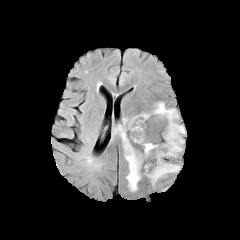
FLAIR magnetic resonance.
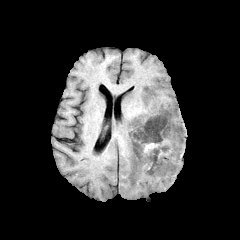
T1-weighted MR image of the same slice.
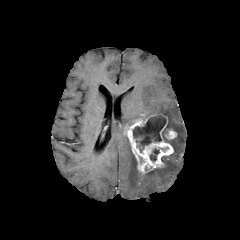
Post-contrast T1-weighted MR image.
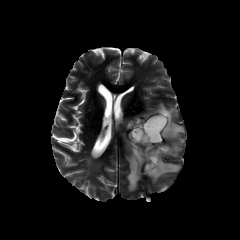
T2-weighted MRI of the same slice.
Brain | 240x240
non-enhancing_tumor_core:
  - x1=149, y1=147, x2=168, y2=162
  - x1=132, y1=115, x2=177, y2=152
edema:
  - x1=141, y1=102, x2=185, y2=157
  - x1=115, y1=124, x2=140, y2=191
  - x1=144, y1=162, x2=180, y2=183
enhancing_tumor:
  - x1=166, y1=130, x2=176, y2=138
  - x1=127, y1=118, x2=173, y2=171